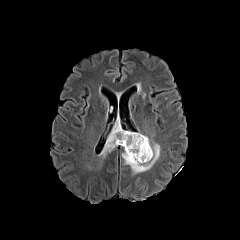
FLAIR MR image.
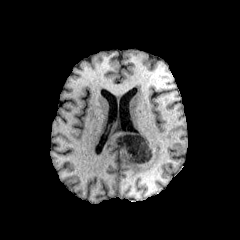
T1-weighted magnetic resonance of the same slice.
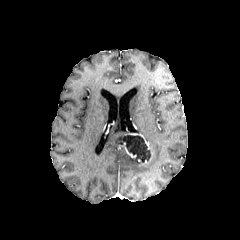
Post-contrast T1-weighted magnetic resonance.
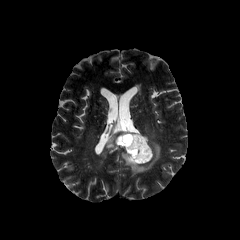
T2-weighted MR image.
Brain
2 edema regions are bounded by (121, 130, 160, 174), (99, 123, 124, 157). The non-enhancing tumor core appears at (117, 131, 151, 163).